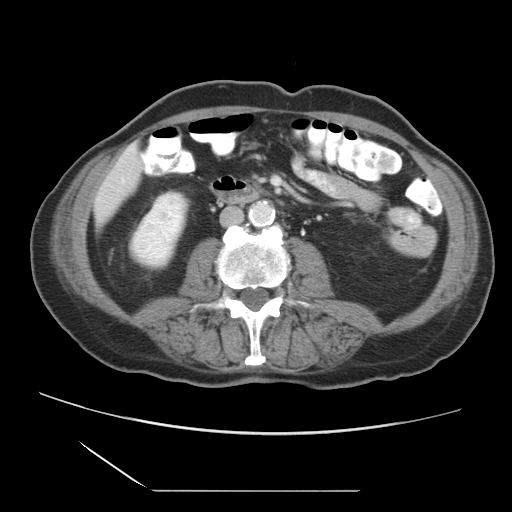 CT scan slice
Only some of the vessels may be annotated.
Segmented structures:
- hepatic vessel: 122:179:124:182